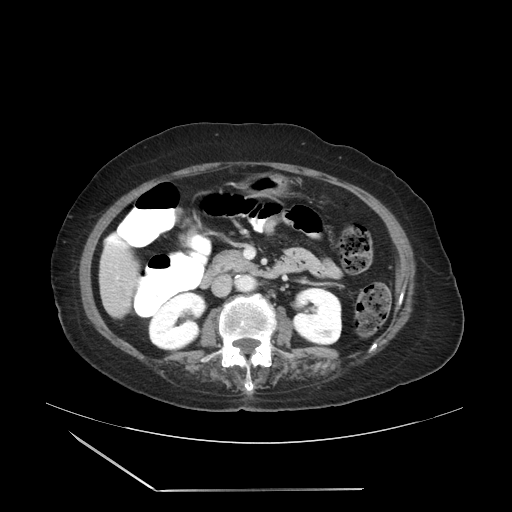

CT scan slice, Liver
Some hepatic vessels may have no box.
Findings:
• hepatic vessel: <box>116,276,118,278</box>, <box>106,247,123,256</box>, <box>125,304,126,305</box>
• liver tumor: <box>116,283,133,298</box>